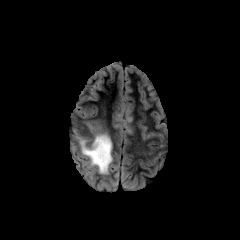
FLAIR MR.
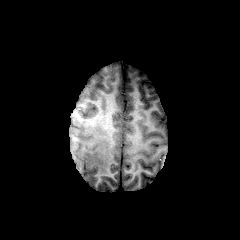
T1-weighted MRI of the same slice.
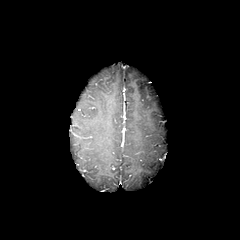
Same slice, post-contrast T1-weighted magnetic resonance.
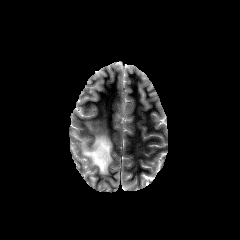
T2-weighted magnetic resonance.
Brain. 240x240.
edema: [79, 133, 112, 173]